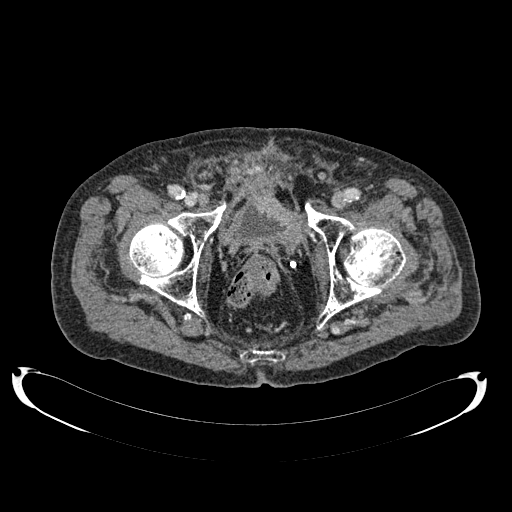

Computed tomography | Pelvis
* urinary bladder: <bbox>238, 212, 284, 238</bbox>